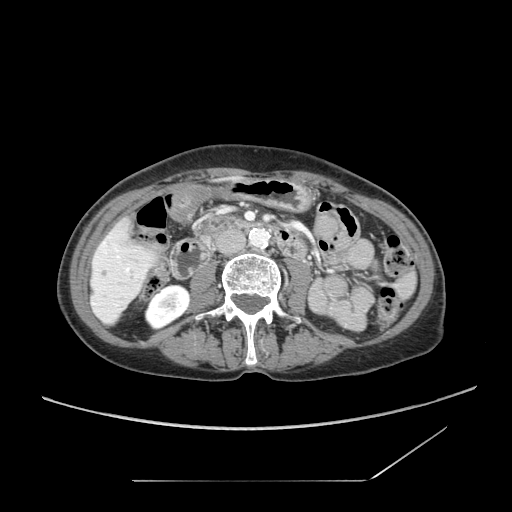 Computed tomography
* pancreatic tumor: bbox=[200, 216, 233, 233]
* pancreas: bbox=[223, 216, 238, 228]; bbox=[203, 231, 224, 237]